Slice index 86. 240x240. Brain. Field of view 240 mm wide, 1.00 mm slice spacing.
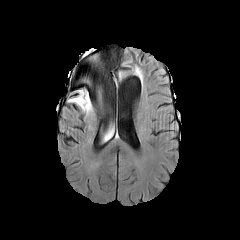
FLAIR MR.
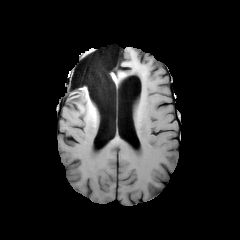
T1-weighted MR image of the same slice.
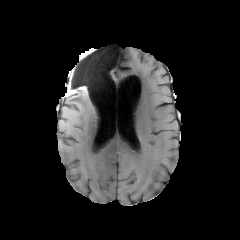
Post-contrast T1-weighted MRI of the same slice.
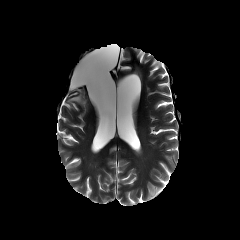
T2-weighted magnetic resonance of the same slice.
The edema appears at box=[67, 89, 92, 116].